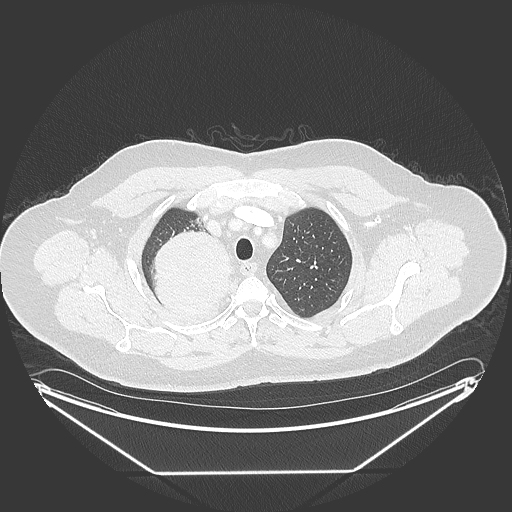 Chest, CT image

The lung tumor appears at <bbox>150, 218, 234, 315</bbox>.